240x240 px | Head
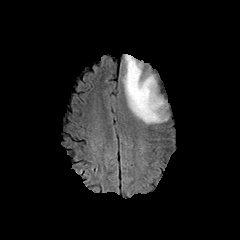
FLAIR MR image.
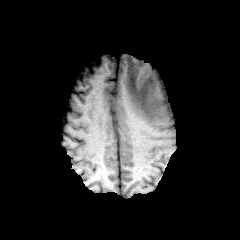
T1-weighted MRI.
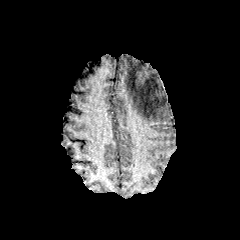
Post-contrast T1-weighted magnetic resonance of the same slice.
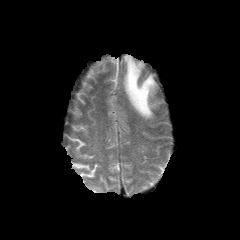
T2-weighted magnetic resonance of the same slice.
edema:
  - <box>123,54,164,123</box>